240x240 px
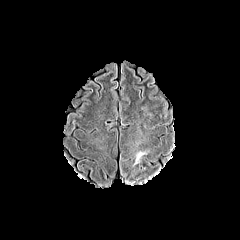
FLAIR magnetic resonance.
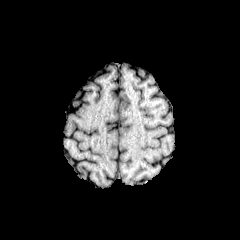
T1-weighted magnetic resonance of the same slice.
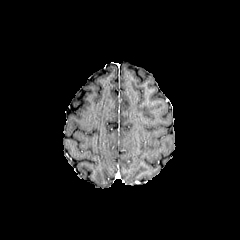
Post-contrast T1-weighted MRI of the same slice.
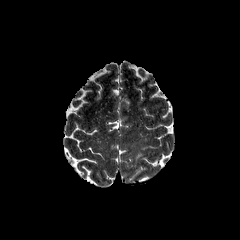
T2-weighted magnetic resonance of the same slice.
Segmented structures:
• edema: {"x1": 134, "y1": 152, "x2": 145, "y2": 164}